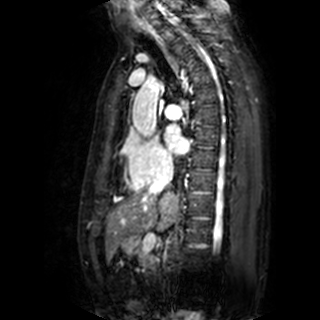

Heart | MR | 320x320
left atrium: [x1=164, y1=124, x2=188, y2=154]